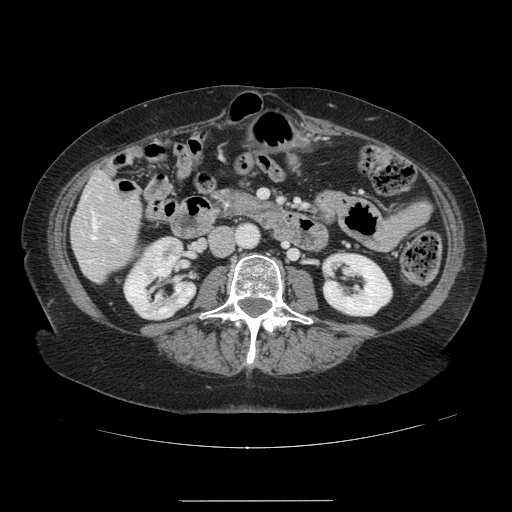 CT slice; Abdomen; Image size 512x512
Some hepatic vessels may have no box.
4 hepatic vessel regions are bounded by x1=91, y1=214, x2=96, y2=238; x1=111, y1=185, x2=112, y2=187; x1=84, y1=194, x2=86, y2=196; x1=111, y1=238, x2=114, y2=241.